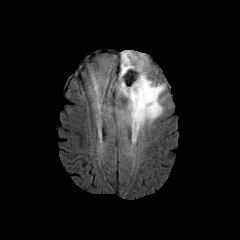
FLAIR MR image.
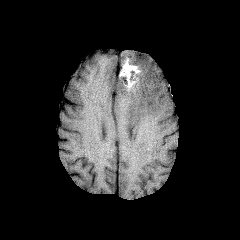
T1-weighted MR.
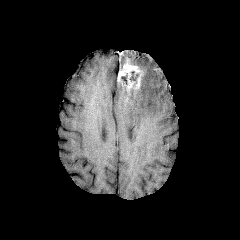
Same slice, post-contrast T1-weighted MR.
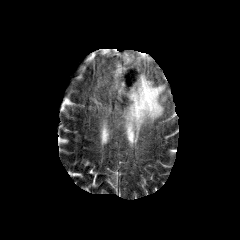
T2-weighted magnetic resonance.
240x240
Annotated regions:
- edema: region(113, 50, 167, 146)
- enhancing tumor: region(117, 58, 140, 83); region(127, 74, 141, 89)
- non-enhancing tumor core: region(115, 70, 143, 92); region(120, 53, 137, 68)